Field of view 411x411 mm | CT slice
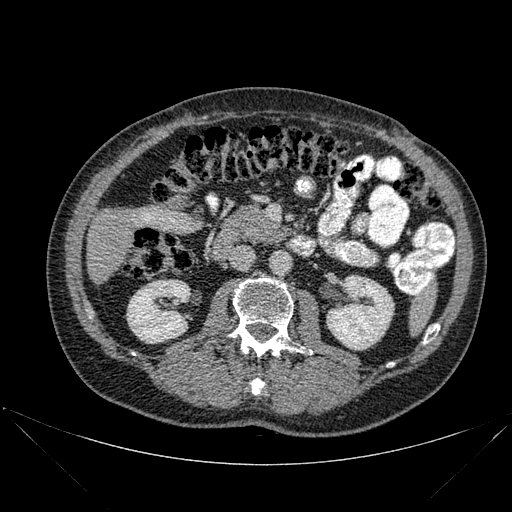 3 bone regions are located at 230,278,312,356; 423,324,439,343; 251,378,264,394. The liver appears at 86,208,133,283. 2 kidney regions are bounded by 127,280,189,343; 327,275,393,349.